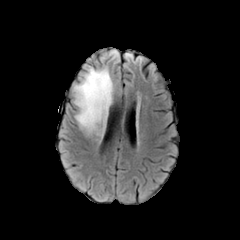
FLAIR MR.
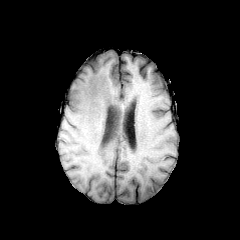
T1-weighted MR image.
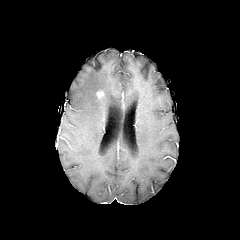
Same slice, post-contrast T1-weighted MR.
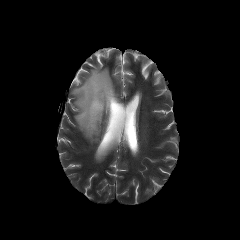
Same slice, T2-weighted MRI.
Brain
The edema appears at [73, 64, 114, 137].